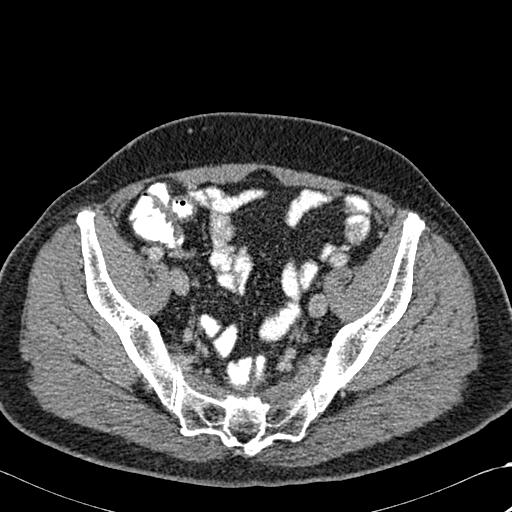
CT image

The bone lies within [76, 211, 424, 454].